Slice 91/155
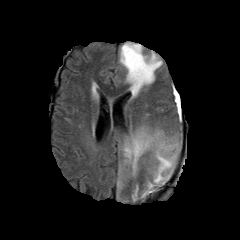
FLAIR MR.
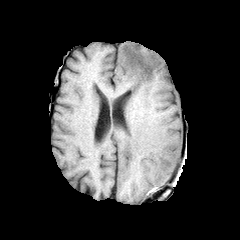
T1-weighted MR image.
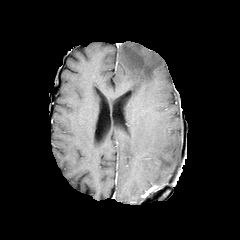
Same slice, post-contrast T1-weighted magnetic resonance.
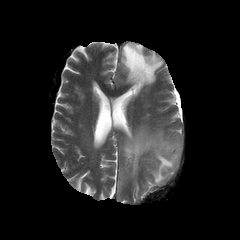
T2-weighted MRI of the same slice.
3 edema regions appear at bbox=[132, 185, 138, 199]; bbox=[119, 42, 163, 96]; bbox=[122, 132, 179, 193]. 2 non-enhancing tumor core regions are bounded by bbox=[141, 187, 155, 197]; bbox=[126, 47, 151, 76].